Slice 105 of 155
FLAIR magnetic resonance.
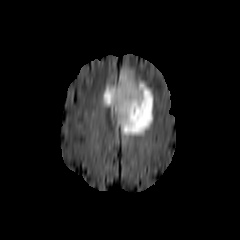
T1-weighted MR.
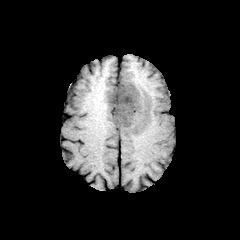
Post-contrast T1-weighted MR.
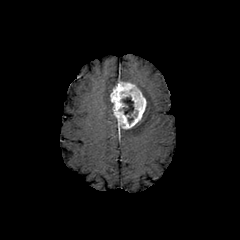
T2-weighted MR.
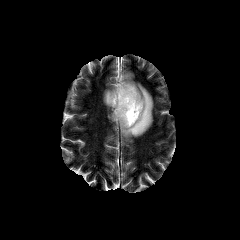
2 edema regions are bounded by [x1=120, y1=69, x2=153, y2=138], [x1=102, y1=84, x2=113, y2=109]. The enhancing tumor lies within [x1=110, y1=77, x2=146, y2=129]. The non-enhancing tumor core is located at [x1=122, y1=97, x2=133, y2=114].